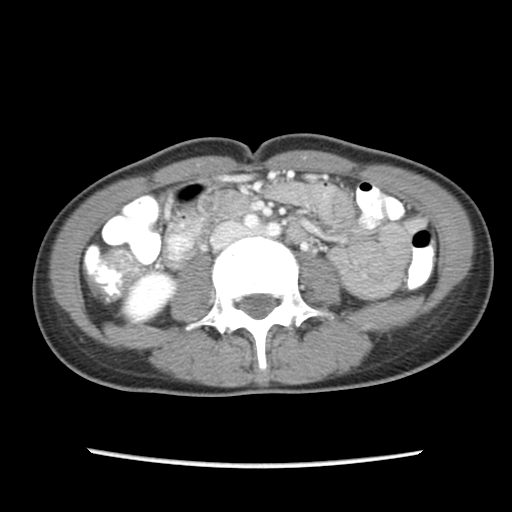 CT image. Image size 512x512.
colon tumor: bbox=[85, 250, 139, 301]